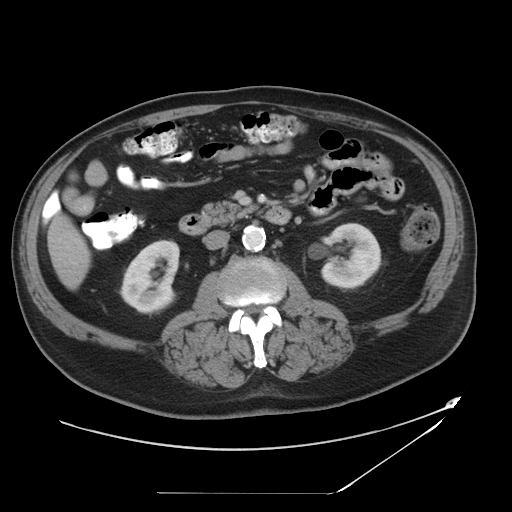 CT slice.
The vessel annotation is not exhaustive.
Annotated regions:
* hepatic vessel: bbox(59, 239, 60, 240); bbox(79, 246, 84, 253); bbox(73, 238, 79, 241); bbox(72, 262, 77, 264); bbox(63, 254, 67, 255); bbox(81, 256, 83, 261); bbox(65, 243, 69, 249); bbox(50, 232, 53, 241)